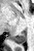 MR image. Hippocampus.
• posterior hippocampus: (11, 31, 26, 44)